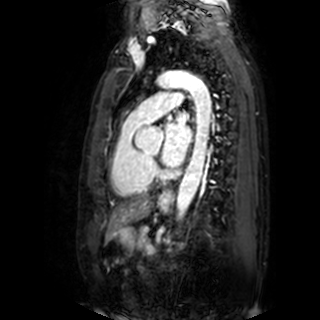

MR image. 320x320 px.

left_atrium:
  - [161, 113, 191, 167]